FLAIR MR image.
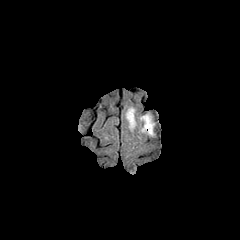
T1-weighted MRI.
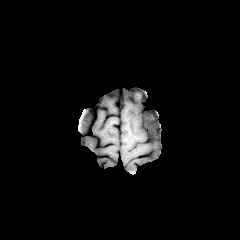
Post-contrast T1-weighted MRI.
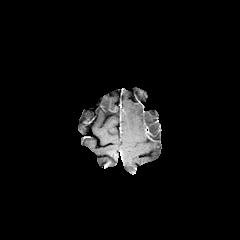
T2-weighted MRI.
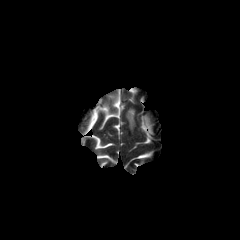
Annotated regions:
- edema: <box>142,115,152,133</box>, <box>127,109,134,127</box>